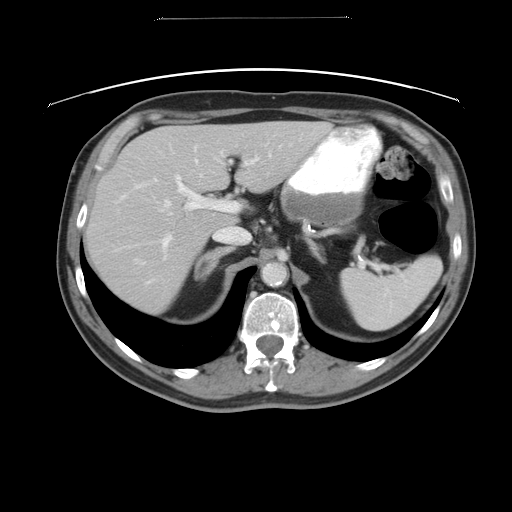 Liver; 512x512; CT
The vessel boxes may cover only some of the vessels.
hepatic vessel: <bbox>171, 148, 173, 153</bbox>, <bbox>159, 200, 170, 211</bbox>, <bbox>134, 182, 145, 187</bbox>, <bbox>117, 195, 124, 201</bbox>, <bbox>289, 143, 291, 145</bbox>, <bbox>147, 280, 151, 282</bbox>, <bbox>175, 175, 239, 212</bbox>, <bbox>213, 227, 251, 241</bbox>, <bbox>168, 211, 171, 214</bbox>, <bbox>244, 156, 259, 165</bbox>, <bbox>135, 258, 145, 264</bbox>, <bbox>280, 145, 281, 146</bbox>, <bbox>154, 178, 156, 181</bbox>, <bbox>164, 255, 166, 258</bbox>, <bbox>162, 234, 172, 249</bbox>